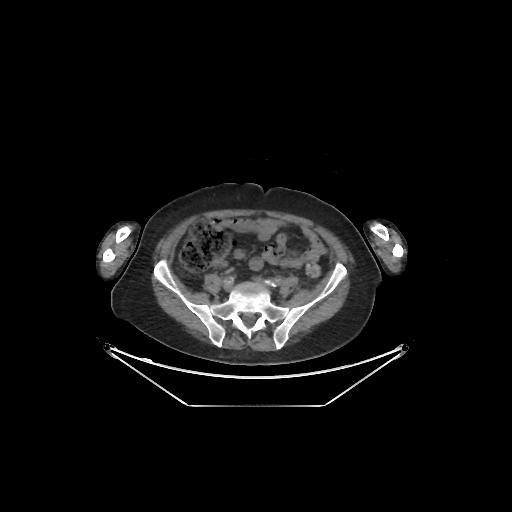

512x512 px. CT.
Annotated regions:
- bone: 103:248:115:262, 371:224:388:240, 154:260:346:348, 392:244:403:257, 116:226:130:242